Slice 40/155, Image size 240x240
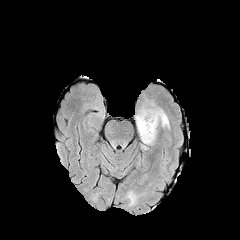
FLAIR magnetic resonance.
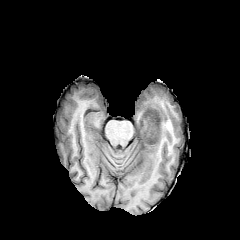
Same slice, T1-weighted MRI.
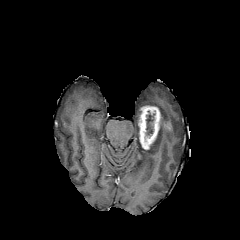
Post-contrast T1-weighted MRI of the same slice.
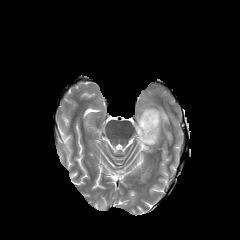
Same slice, T2-weighted magnetic resonance.
The non-enhancing tumor core is bounded by <box>145,110,155,136</box>. The edema appears at <box>159,109,169,130</box>. The enhancing tumor lies within <box>138,106,160,149</box>.